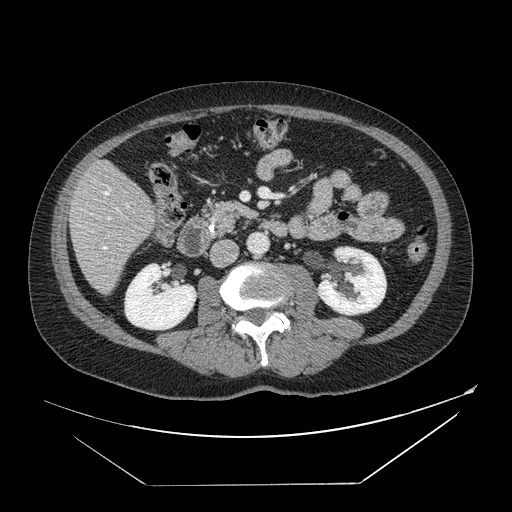
Image size 512x512; CT scan slice
Annotated regions:
• pancreas: bbox(203, 201, 256, 235)